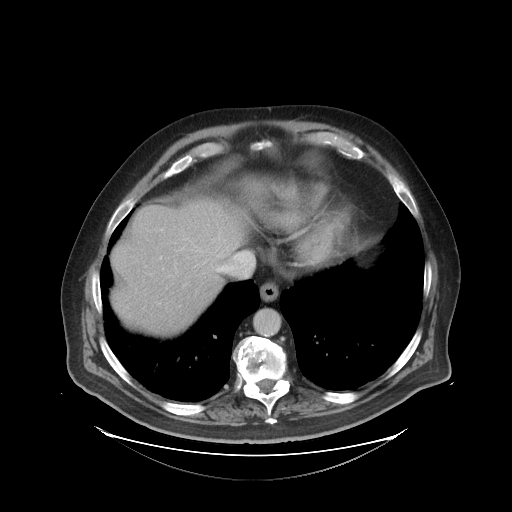
CT image, 512x512
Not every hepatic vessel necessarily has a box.
5 hepatic vessel regions are bounded by region(181, 247, 183, 249); region(217, 266, 233, 270); region(164, 302, 167, 308); region(154, 302, 161, 304); region(212, 232, 221, 246).